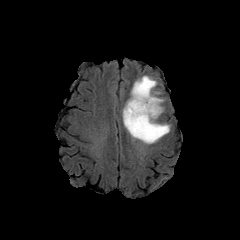
FLAIR magnetic resonance.
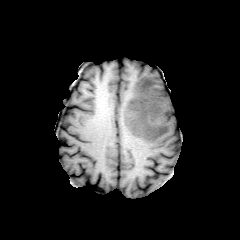
Same slice, T1-weighted magnetic resonance.
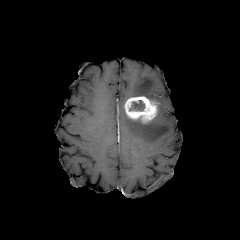
Post-contrast T1-weighted MR image.
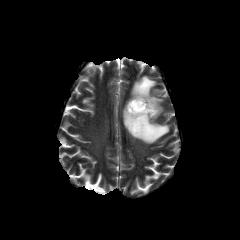
T2-weighted MR image.
The non-enhancing tumor core is at l=130, t=101, r=144, b=110. The edema lies within l=122, t=75, r=170, b=144. The enhancing tumor is bounded by l=124, t=96, r=159, b=122.